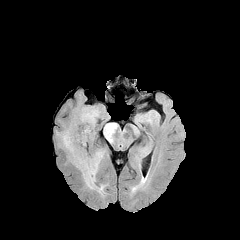
FLAIR magnetic resonance.
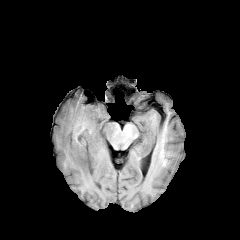
T1-weighted MR.
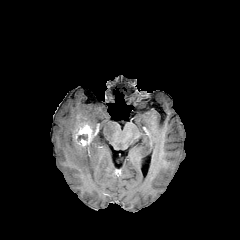
Same slice, post-contrast T1-weighted MR.
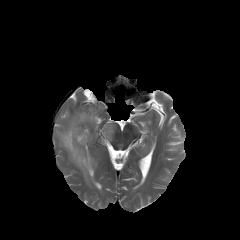
T2-weighted magnetic resonance.
Head
Edema: bounding box left=79, top=106, right=100, bottom=125; left=60, top=129, right=104, bottom=194; left=103, top=123, right=115, bottom=142.
Enhancing tumor: bounding box left=73, top=125, right=92, bottom=146.